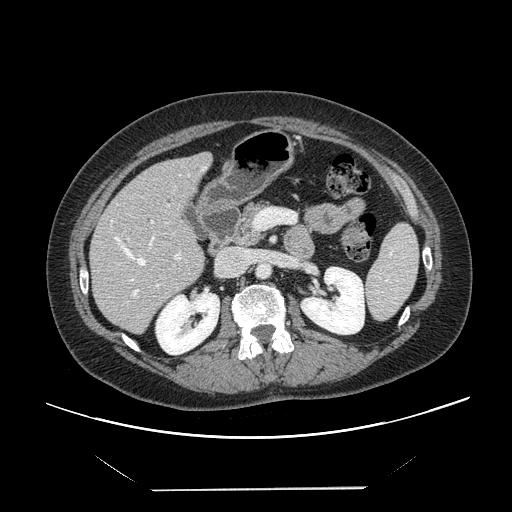
Computed tomography

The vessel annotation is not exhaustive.
12 hepatic vessel regions are bounded by (130, 289, 139, 296), (151, 220, 153, 223), (129, 278, 134, 282), (167, 205, 169, 206), (216, 248, 244, 275), (174, 251, 182, 260), (155, 283, 160, 287), (117, 263, 118, 264), (114, 234, 146, 266), (111, 219, 113, 224), (148, 234, 154, 250), (126, 237, 129, 240).